Slice 468 of 671; CT; Image size 512x512; Image width 370 mm

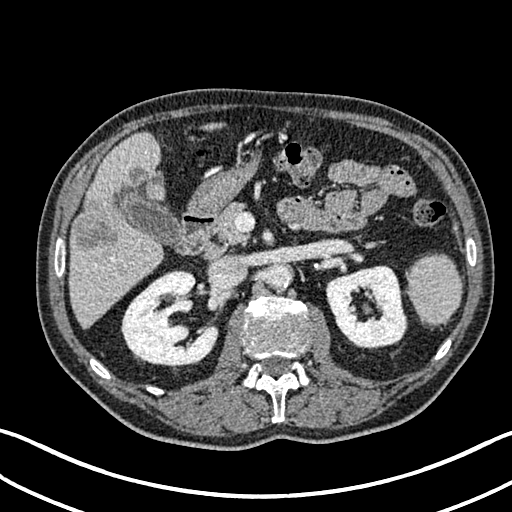

{
  "focal_liver_lesion": [
    "130, 169, 152, 184",
    "74, 201, 117, 248"
  ],
  "liver": [
    "70, 133, 164, 327",
    "206, 124, 218, 129"
  ],
  "kidney": [
    "208, 290, 218, 309",
    "327, 266, 405, 346",
    "122, 272, 217, 365"
  ]
}